Slice 106/155; Brain; Field of view 240 mm wide, 1.00 mm slice spacing
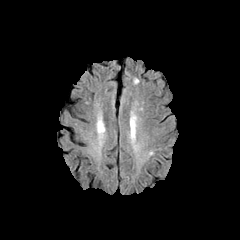
FLAIR MR image.
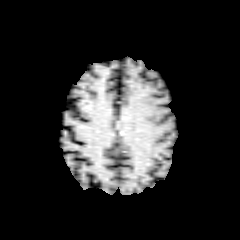
T1-weighted MRI.
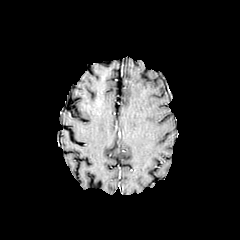
Post-contrast T1-weighted MR image of the same slice.
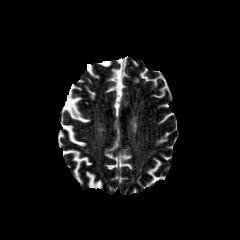
Same slice, T2-weighted magnetic resonance.
Findings:
• edema: (left=130, top=119, right=135, bottom=133)